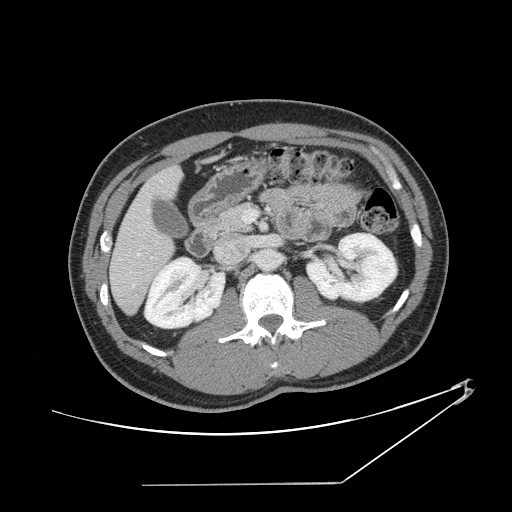

CT image; 512x512
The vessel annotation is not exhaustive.
The hepatic vessel is at box(147, 210, 148, 211).